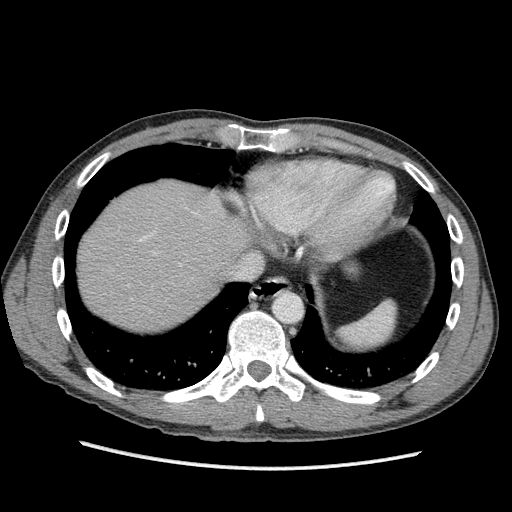 CT
Liver — bbox=[76, 179, 257, 332].